Slice 129 of 247, Image width 500 mm, Liver, CT slice

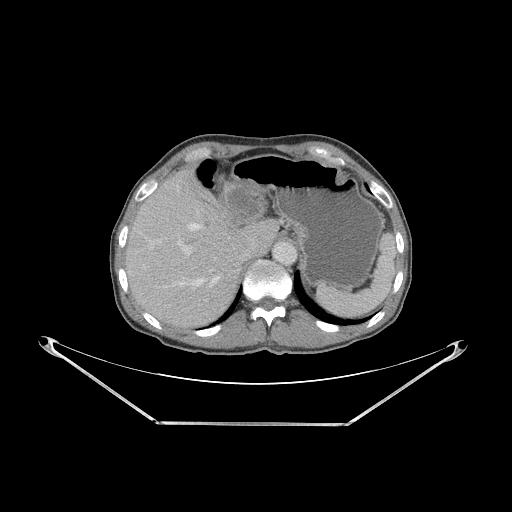 focal_liver_lesion:
  - l=227, t=188, r=257, b=216
  - l=233, t=218, r=242, b=228
lung:
  - l=212, t=288, r=241, b=325
  - l=293, t=273, r=370, b=325
liver:
  - l=127, t=170, r=277, b=326
bone:
  - l=371, t=187, r=390, b=201
  - l=367, t=312, r=384, b=326
  - l=119, t=226, r=127, b=246
  - l=119, t=269, r=127, b=291
  - l=396, t=232, r=403, b=252
  - l=135, t=185, r=153, b=200
  - l=394, t=272, r=402, b=291
  - l=144, t=313, r=160, b=328
  - l=316, t=321, r=338, b=331
  - l=196, t=326, r=220, b=336
  - l=244, t=260, r=290, b=325